512x512 | CT 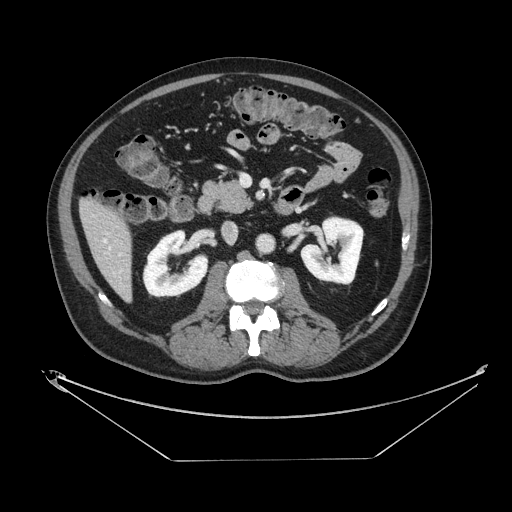
pancreas:
  - region(214, 181, 252, 213)